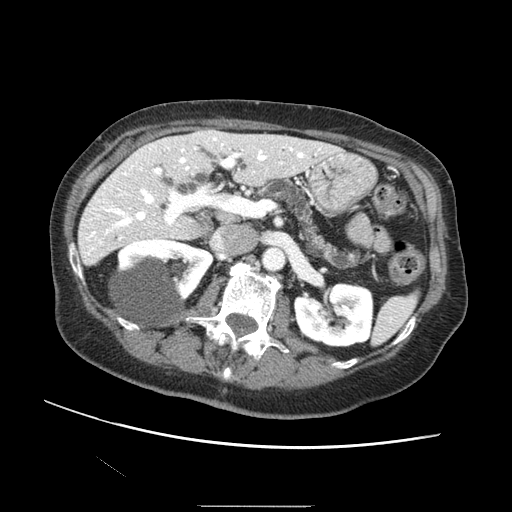

Abdomen; Computed tomography
pancreas:
  - [258,180,364,269]